CT 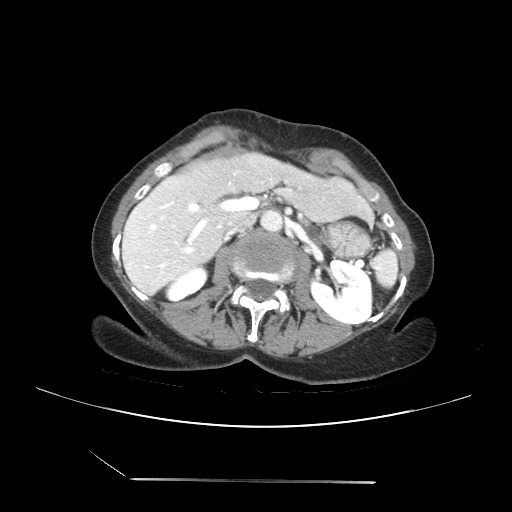
Findings:
- pancreatic tumor: box=[305, 224, 321, 240]
- pancreas: box=[308, 223, 327, 245]